Image width 391 mm. CT slice.
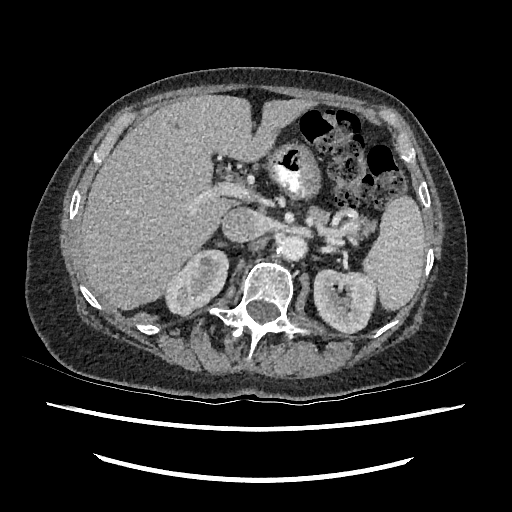 2 kidney regions are bounded by bbox(314, 270, 376, 333); bbox(166, 250, 228, 315). The liver is bounded by bbox(83, 95, 316, 309).